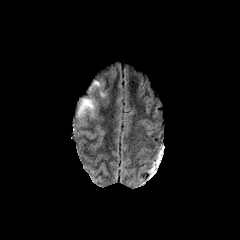
FLAIR MR.
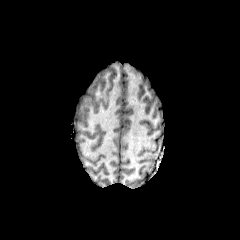
T1-weighted MRI.
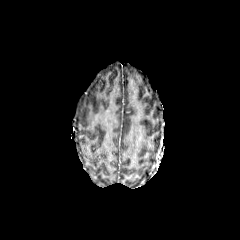
Same slice, post-contrast T1-weighted magnetic resonance.
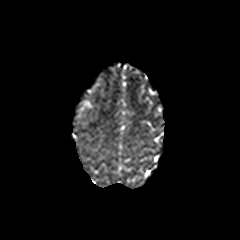
Same slice, T2-weighted MRI.
Head.
The edema is bounded by left=77, top=98, right=94, bottom=117.